Liver. CT scan slice.

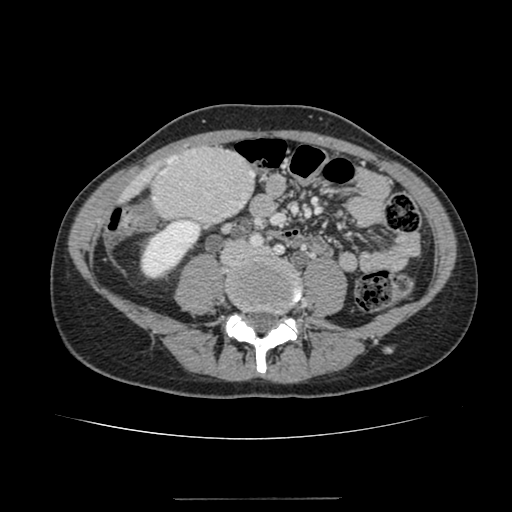

Kidney: bounding box box(143, 220, 199, 276).
Liver: bounding box box(118, 161, 162, 202).
Focal liver lesion: bounding box box(151, 147, 255, 224).